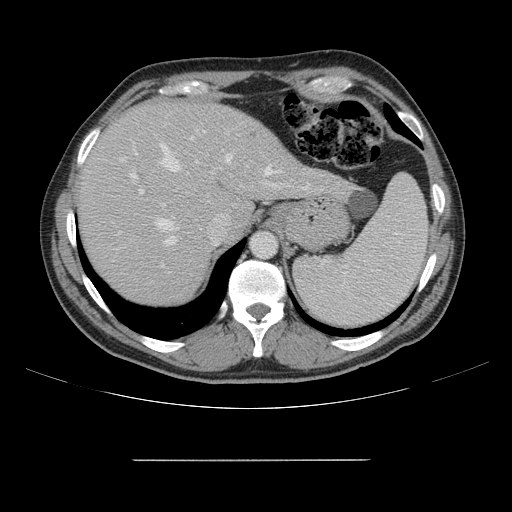 CT image
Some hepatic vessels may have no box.
Hepatic vessel — bbox(174, 227, 177, 229); bbox(156, 219, 171, 230); bbox(140, 189, 143, 193); bbox(265, 166, 281, 174); bbox(226, 154, 231, 162); bbox(207, 194, 208, 196); bbox(265, 182, 289, 187); bbox(196, 161, 200, 163); bbox(130, 172, 136, 182); bbox(165, 237, 174, 244); bbox(301, 183, 309, 191); bbox(191, 137, 193, 138); bbox(135, 151, 137, 154); bbox(219, 167, 221, 169); bbox(161, 264, 163, 266).